CT 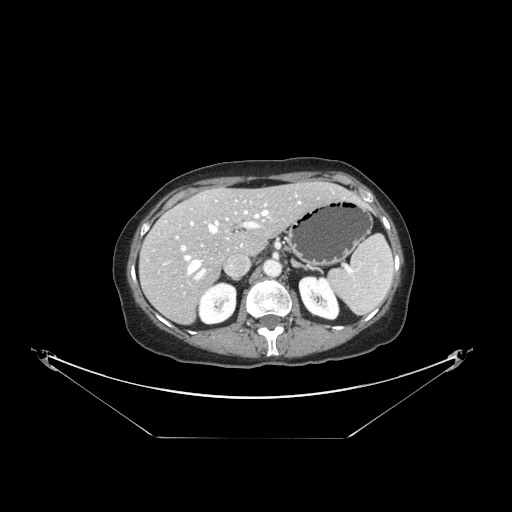
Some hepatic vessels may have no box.
{
  "hepatic_vessel": [
    "(182, 247, 184, 249)",
    "(191, 222, 192, 223)",
    "(256, 214, 258, 217)",
    "(209, 222, 217, 231)",
    "(197, 270, 203, 276)",
    "(263, 211, 266, 214)",
    "(245, 223, 254, 226)"
  ]
}